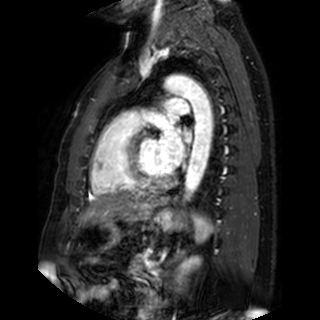 Heart | MRI slice
3 left atrium regions are located at bbox(159, 123, 184, 168); bbox(184, 131, 192, 143); bbox(168, 112, 178, 122).